CT image; 512x512 px
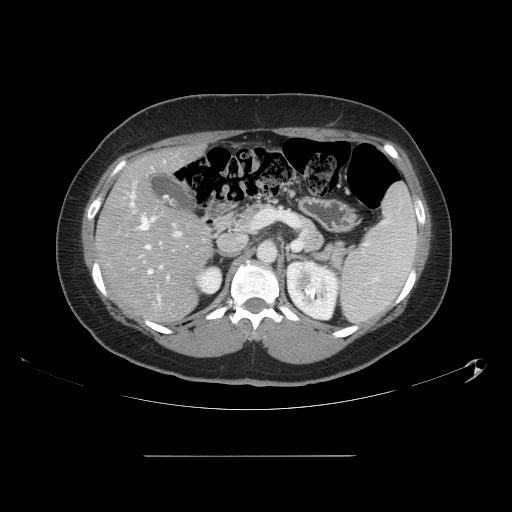
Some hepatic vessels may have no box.
6 hepatic vessel regions appear at <box>148,270,151,273</box>, <box>130,190,134,206</box>, <box>146,245,149,248</box>, <box>158,297,159,302</box>, <box>139,216,155,229</box>, <box>174,232,180,236</box>.